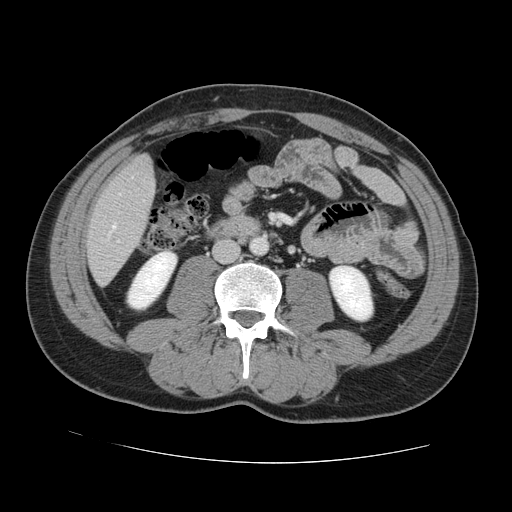

CT slice
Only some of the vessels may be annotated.
{"hepatic_vessel": ["[118, 194, 120, 195]", "[131, 177, 132, 178]", "[117, 240, 119, 242]", "[103, 222, 115, 240]"]}